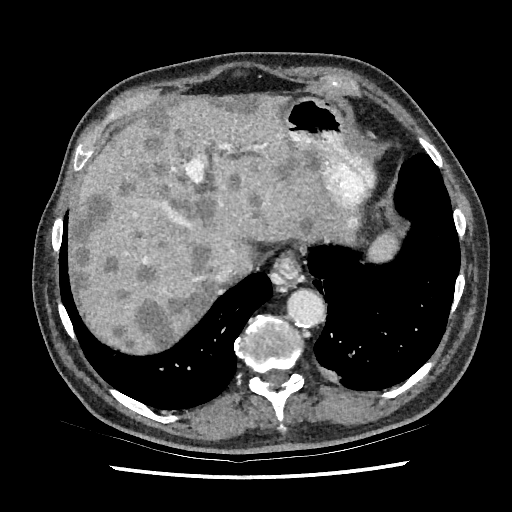 512x512 px, CT slice, Abdomen

partial: true
liver:
  - (x1=71, y1=96, x2=355, y2=352)
hepatic_lesion:
  # 15 of 21 shown
  - (x1=226, y1=173, x2=241, y2=190)
  - (x1=131, y1=299, x2=173, y2=348)
  - (x1=299, y1=218, x2=312, y2=233)
  - (x1=104, y1=257, x2=118, y2=272)
  - (x1=119, y1=178, x2=137, y2=195)
  - (x1=155, y1=185, x2=216, y2=227)
  - (x1=136, y1=265, x2=157, y2=284)
  - (x1=72, y1=192, x2=113, y2=301)
  - (x1=213, y1=96, x2=262, y2=112)
  - (x1=138, y1=161, x2=170, y2=179)
  - (x1=249, y1=194, x2=263, y2=219)
  - (x1=276, y1=137, x2=321, y2=182)
  - (x1=113, y1=325, x2=134, y2=347)
  - (x1=168, y1=243, x2=214, y2=324)
  - (x1=144, y1=109, x2=171, y2=154)